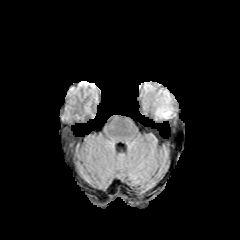
FLAIR MR.
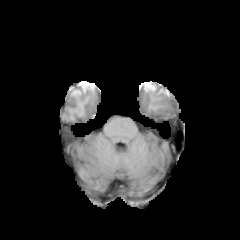
T1-weighted MRI of the same slice.
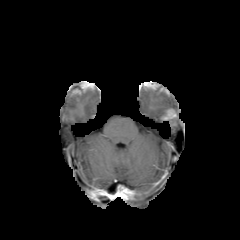
Post-contrast T1-weighted magnetic resonance.
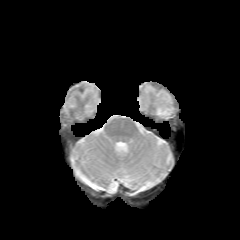
T2-weighted magnetic resonance.
240x240 px
Edema at 154,93,173,118.